Field of view 348 mm wide, 0.80 mm slice spacing | CT image

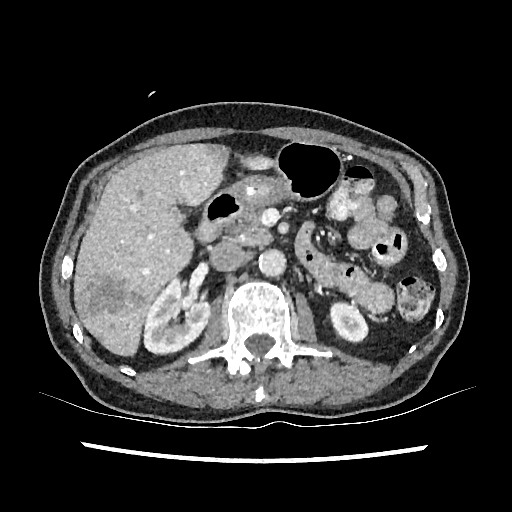 Focal liver lesion = 207, 144, 228, 163; 78, 275, 126, 315; 128, 291, 147, 307.
Kidney = 331, 303, 367, 341; 144, 278, 209, 352.
Liver = 73, 143, 226, 354; 246, 156, 272, 169.